Abdomen | CT slice
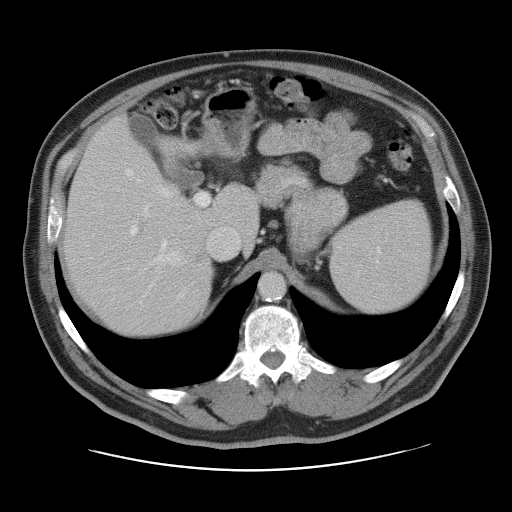
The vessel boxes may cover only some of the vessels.
The liver tumor is located at l=189, t=251, r=209, b=267. 9 hepatic vessel regions appear at l=142, t=204, r=149, b=216; l=195, t=193, r=209, b=206; l=155, t=252, r=178, b=262; l=207, t=228, r=239, b=257; l=158, t=185, r=171, b=196; l=161, t=240, r=166, b=249; l=183, t=287, r=188, b=288; l=126, t=170, r=132, b=175; l=129, t=225, r=137, b=234.